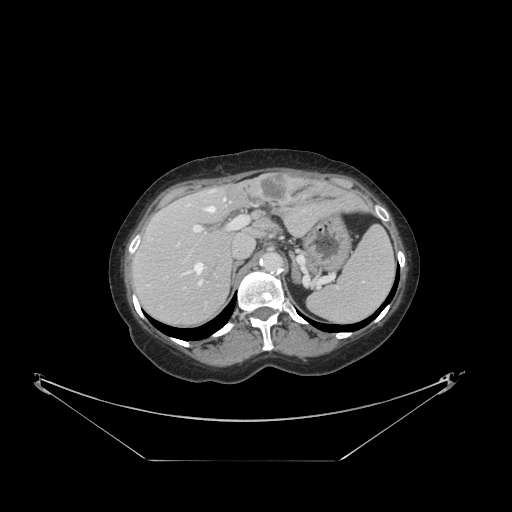
CT image
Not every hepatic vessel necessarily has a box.
Liver tumor: x1=256, y1=173, x2=292, y2=202.
Hepatic vessel: x1=224, y1=198, x2=225, y2=200; x1=204, y1=206, x2=214, y2=211; x1=188, y1=204, x2=190, y2=205; x1=193, y1=225, x2=201, y2=232; x1=193, y1=262, x2=203, y2=274; x1=228, y1=216, x2=247, y2=229; x1=182, y1=272, x2=188, y2=274; x1=233, y1=244, x2=253, y2=256; x1=198, y1=281, x2=201, y2=285.